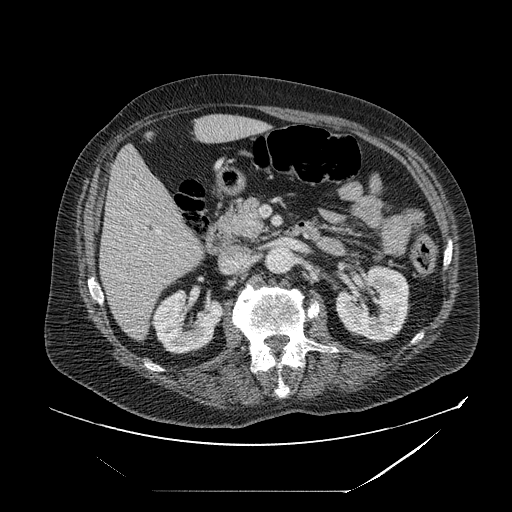 CT scan slice

Annotated regions:
• pancreatic tumor: rect(234, 221, 261, 236)
• pancreas: rect(221, 197, 264, 238)